35x51. MRI slice. Field of view 35x51 mm. 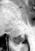

Segmented structures:
- posterior hippocampus: <box>12,35,24,42</box>